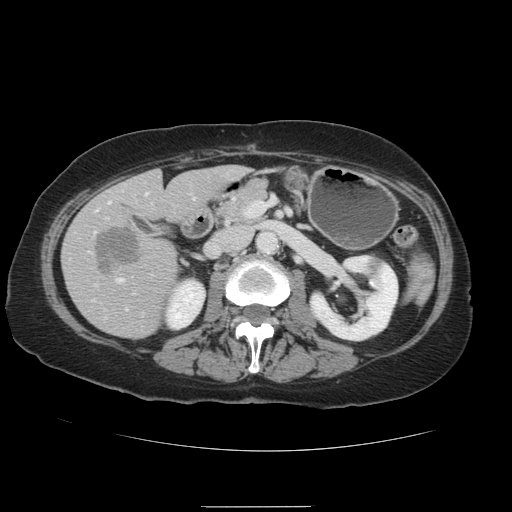 Computed tomography. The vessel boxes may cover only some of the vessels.
liver tumor: 96 226 139 270 | hepatic vessel: 145 192 147 194, 116 278 121 282, 108 201 109 203